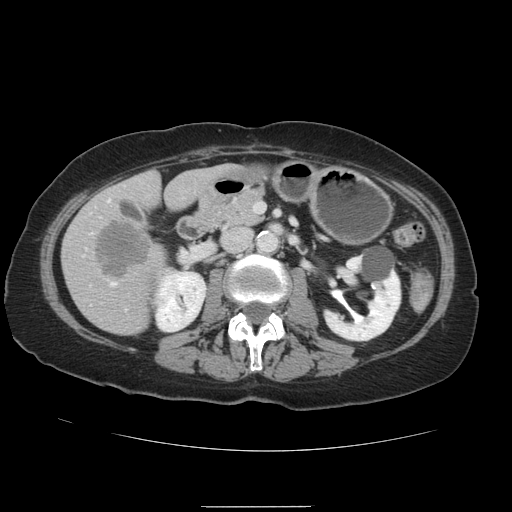 CT image

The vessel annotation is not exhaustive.
The liver tumor lies within bbox=[96, 218, 152, 277]. 2 hepatic vessel regions are bounded by bbox=[107, 200, 109, 202]; bbox=[110, 282, 114, 285].